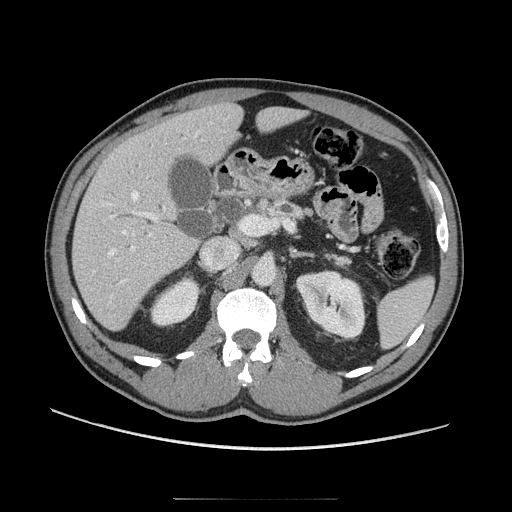

Abdomen | CT slice
Pancreas: bounding box (x1=253, y1=198, x2=306, y2=221), (x1=327, y1=253, x2=350, y2=267).